512x512. Slice index 383. CT.
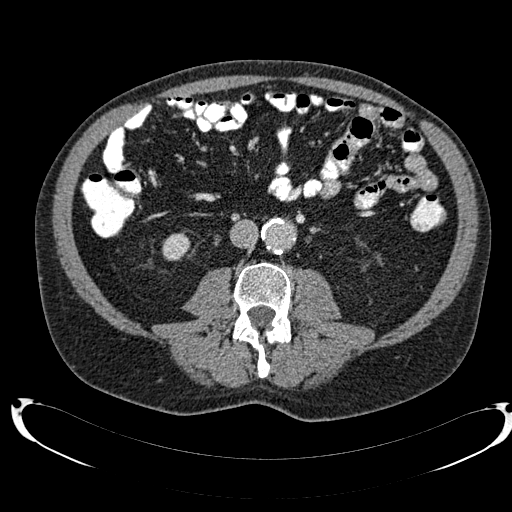
<segmentation>
  <kidney>(163,247,185,260)</kidney>
</segmentation>